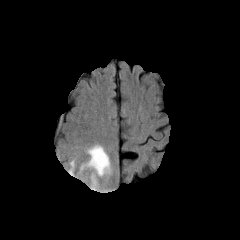
FLAIR MRI.
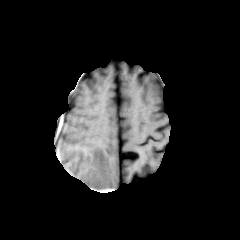
T1-weighted MRI.
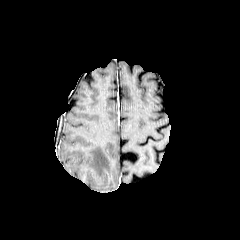
Same slice, post-contrast T1-weighted MR image.
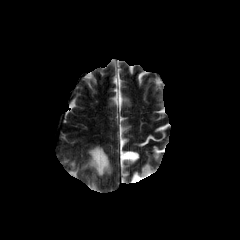
T2-weighted magnetic resonance of the same slice.
Brain. 240x240.
Edema at left=76, top=145, right=111, bottom=189; left=69, top=161, right=76, bottom=174.